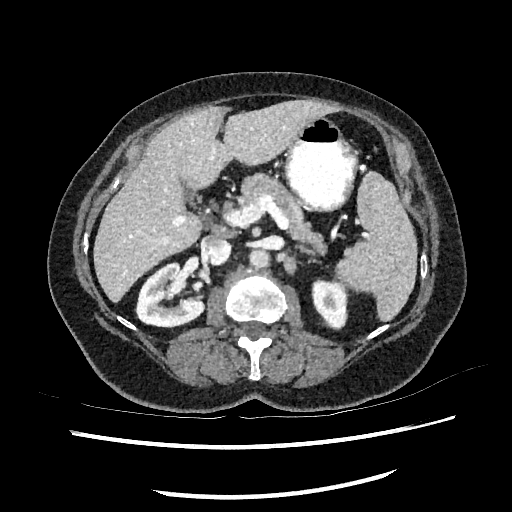

CT slice; 512x512
Kidney: <bbox>313, 282, 345, 326</bbox>, <bbox>137, 264, 202, 326</bbox>.
Liver: <bbox>94, 99, 332, 303</bbox>.
Hepatic lesion: <bbox>101, 242, 110, 253</bbox>.